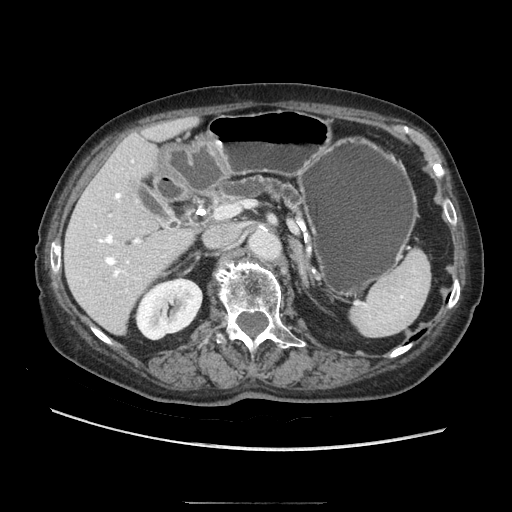
Image size 512x512, CT image, Abdomen
Pancreas = [212,176,302,213].